CT. Image width 353 mm.

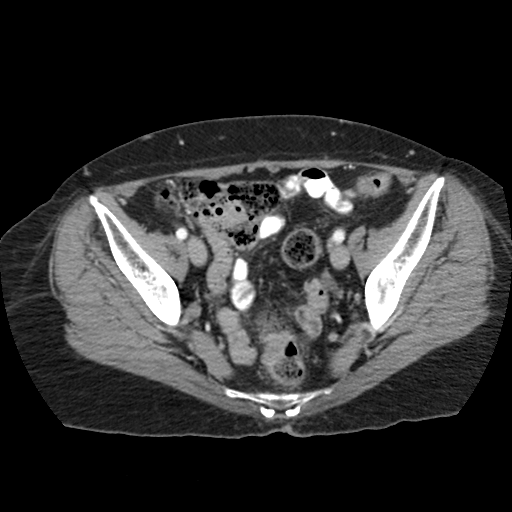
Colon tumor: bounding box [261,332,290,365].